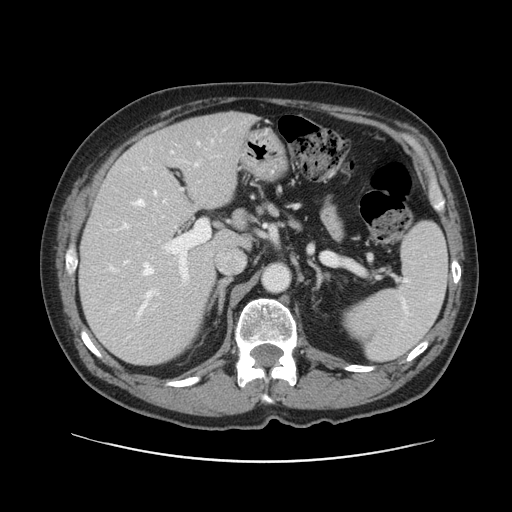
512x512, Computed tomography, Liver
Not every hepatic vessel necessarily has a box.
12 hepatic vessel regions are bounded by [x1=124, y1=260, x2=128, y2=263], [x1=195, y1=162, x2=198, y2=165], [x1=133, y1=199, x2=143, y2=204], [x1=171, y1=151, x2=172, y2=152], [x1=121, y1=223, x2=127, y2=228], [x1=109, y1=266, x2=113, y2=269], [x1=144, y1=262, x2=153, y2=274], [x1=138, y1=292, x2=151, y2=315], [x1=143, y1=168, x2=145, y2=169], [x1=155, y1=293, x2=158, y2=294], [x1=154, y1=191, x2=155, y2=194], [x1=197, y1=142, x2=199, y2=144].